Brain; Slice 98 of 155
FLAIR magnetic resonance.
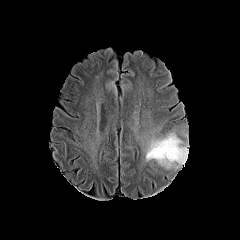
T1-weighted MR image.
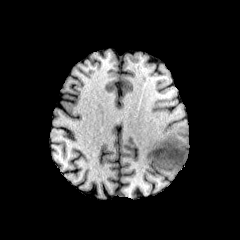
Post-contrast T1-weighted MRI.
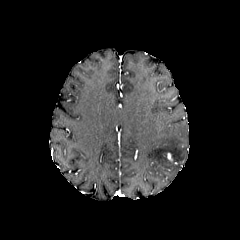
T2-weighted MR image.
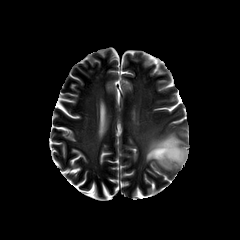
Edema = x1=146 y1=133 x2=187 y2=168.